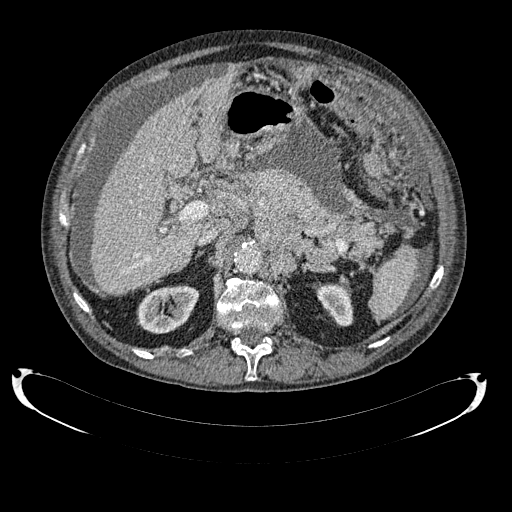 Image size 512x512. CT image. Kidney = x1=317 y1=285 x2=352 y2=325, x1=138 y1=286 x2=198 y2=332.
Liver = x1=91 y1=70 x2=239 y2=294.